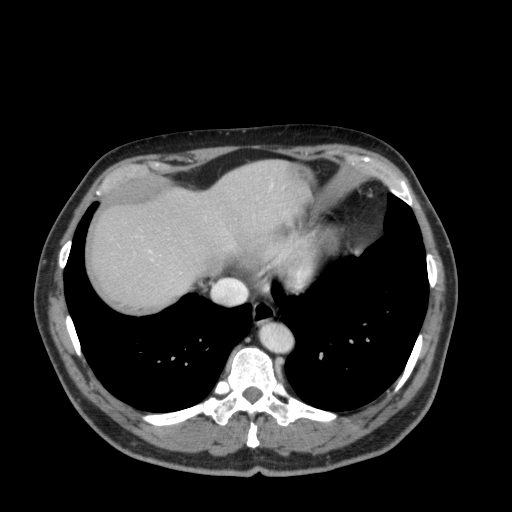 Computed tomography
{
  "liver": [
    "(91,161,307,307)"
  ]
}